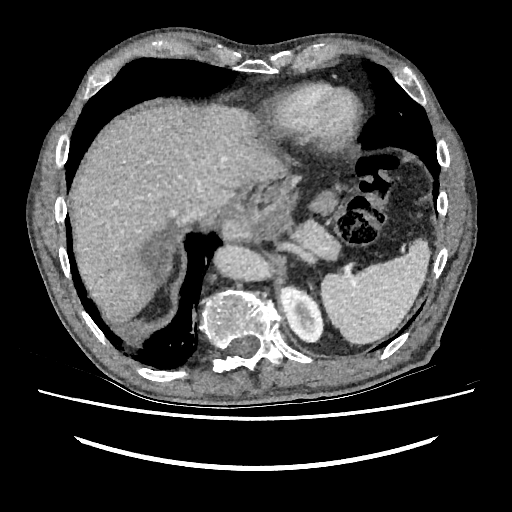 CT.
liver: <bbox>72, 106, 287, 324</bbox> | focal liver lesion: <bbox>244, 134, 272, 153</bbox>, <bbox>126, 220, 176, 296</bbox> | kidney: <bbox>281, 287, 322, 341</bbox>